Field of view 361x361 mm | CT image 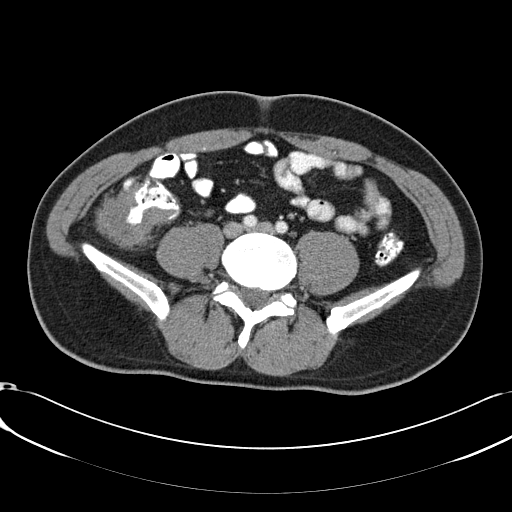
Colon tumor — rect(97, 188, 170, 244).